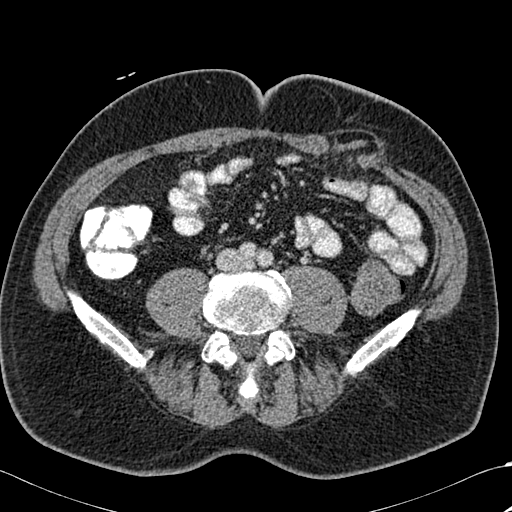

CT image | 512x512
Bone — <bbox>202, 270, 294, 399</bbox>, <bbox>69, 293, 145, 367</bbox>, <bbox>346, 310, 418, 373</bbox>.